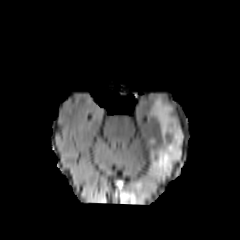
FLAIR MR.
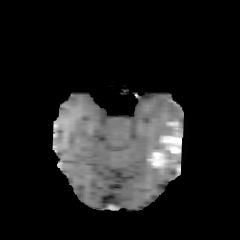
T1-weighted MRI of the same slice.
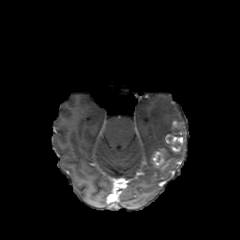
Post-contrast T1-weighted magnetic resonance.
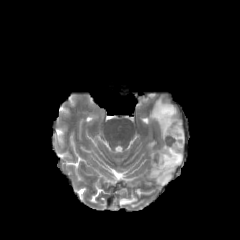
Same slice, T2-weighted MR image.
240x240.
non-enhancing tumor core: [156,160,175,167], [166,126,181,136] | enhancing tumor: [151,149,172,166], [165,134,183,151] | edema: [149,97,181,185], [120,198,136,203]